FLAIR MR.
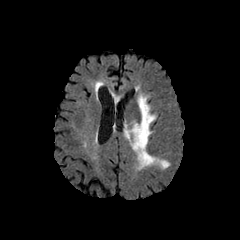
T1-weighted magnetic resonance.
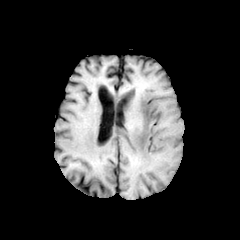
Post-contrast T1-weighted magnetic resonance.
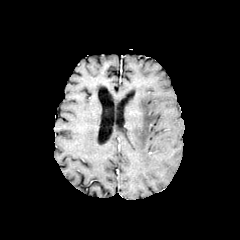
T2-weighted MR image.
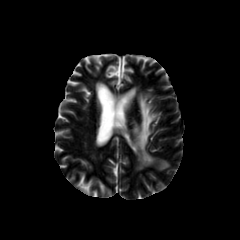
Brain
The edema lies within 122:93:169:169.